CT | Image width 496 mm

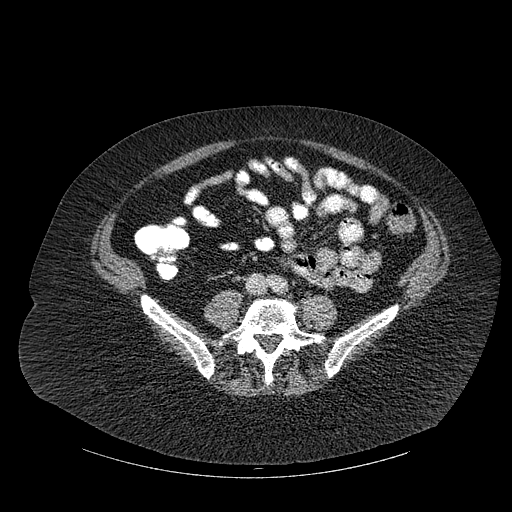

Segmented structures:
* bone: rect(223, 299, 323, 384); rect(325, 305, 397, 377); rect(141, 295, 214, 378)